CT.

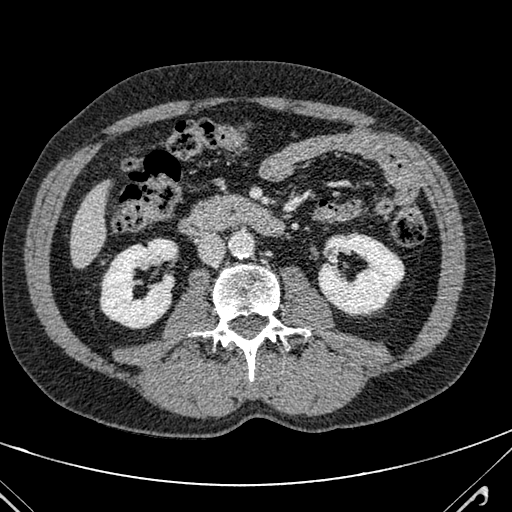

Liver = bbox(72, 182, 108, 265).